Field of view 392x392 mm; CT image; Slice 473 of 729; Image size 512x512 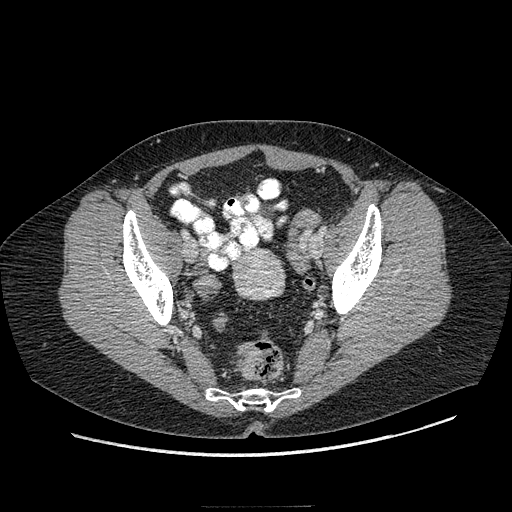
The colon tumor lies within (241,344,261,380).